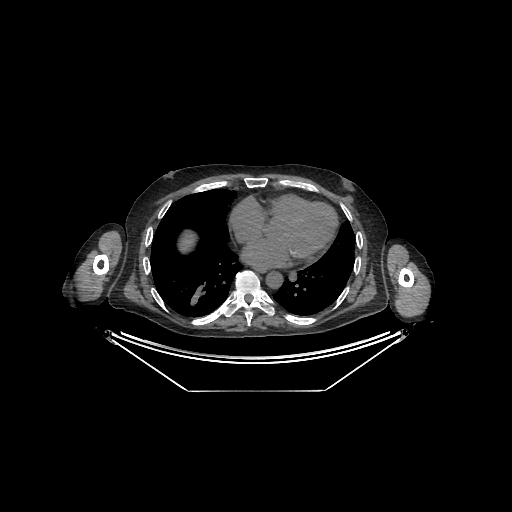

CT scan slice

Segmented structures:
- liver: 180:234:194:250